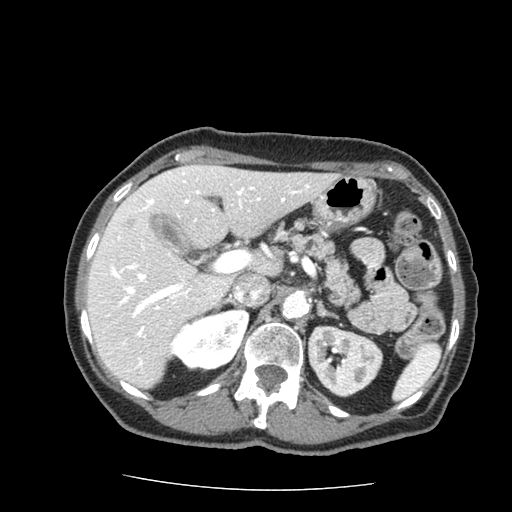
Abdomen; Computed tomography; Image size 512x512

The pancreas appears at x1=288 y1=232 x2=361 y2=308.